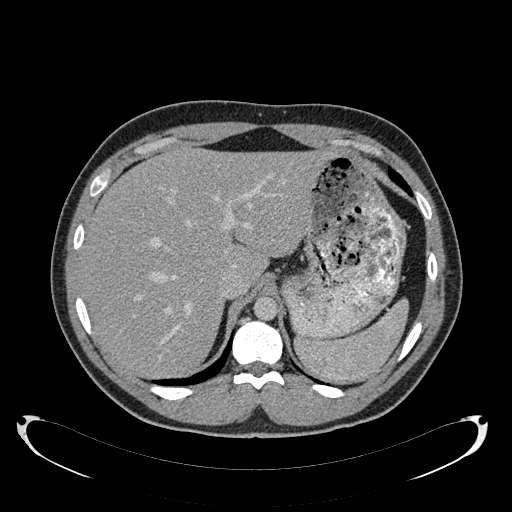

CT scan slice. The liver lies within x1=80 y1=146 x2=332 y2=376.